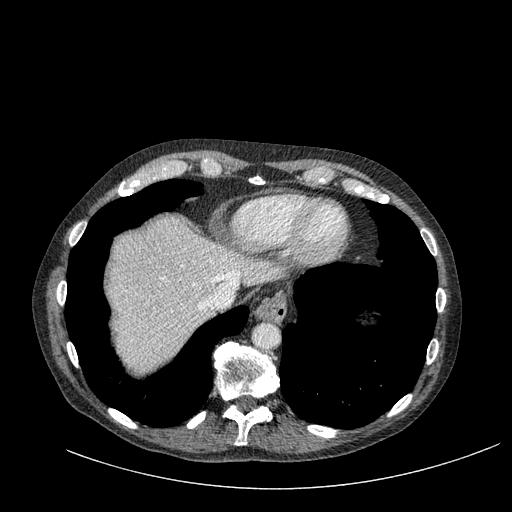

512x512 px, CT image, Liver

<segmentation>
  <liver><bbox>108, 216, 277, 370</bbox></liver>
</segmentation>